Slice 56 of 574. Computed tomography.

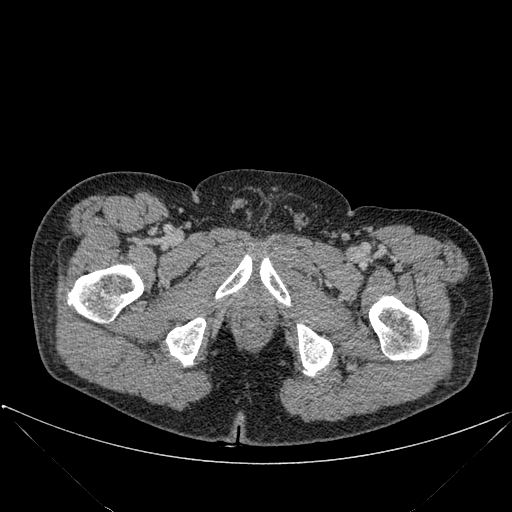 {
  "bone": [
    "<bbox>166, 317, 205, 365</bbox>",
    "<bbox>369, 296, 428, 359</bbox>",
    "<bbox>258, 258, 290, 305</bbox>",
    "<bbox>297, 324, 332, 375</bbox>",
    "<bbox>68, 265, 143, 322</bbox>",
    "<bbox>215, 255, 252, 298</bbox>"
  ]
}